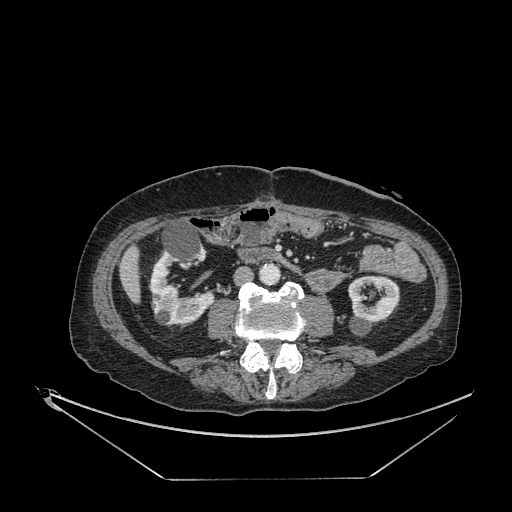

Liver. CT scan slice. Image size 512x512. Segmented structures:
- kidney: (left=348, top=276, right=399, bottom=322), (left=150, top=251, right=213, bottom=323), (left=196, top=247, right=205, bottom=260)
- liver: (left=120, top=246, right=139, bottom=303)